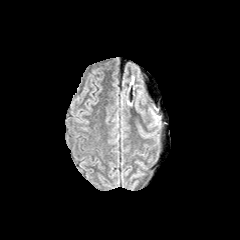
FLAIR MR.
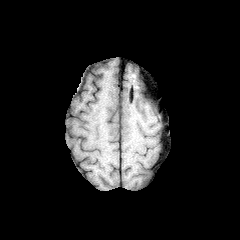
Same slice, T1-weighted magnetic resonance.
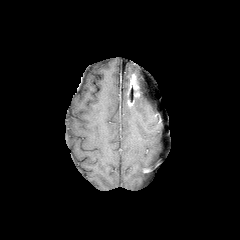
Post-contrast T1-weighted MRI.
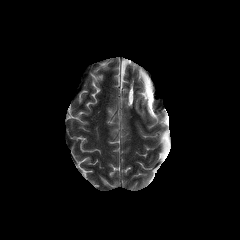
T2-weighted MRI of the same slice.
240x240; Brain
2 edema regions appear at (x1=126, y1=86, x2=138, y2=108), (x1=139, y1=90, x2=147, y2=101).